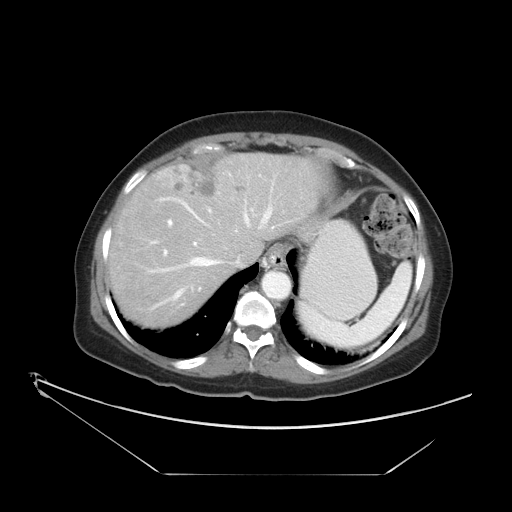 CT scan slice, Liver

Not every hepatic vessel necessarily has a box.
Liver tumor: bounding box rect(173, 167, 217, 196).
Hepatic vessel: bounding box rect(153, 289, 183, 307); rect(164, 250, 166, 254); rect(191, 257, 215, 265); rect(251, 209, 252, 210); rect(194, 242, 196, 245); rect(168, 220, 171, 224).